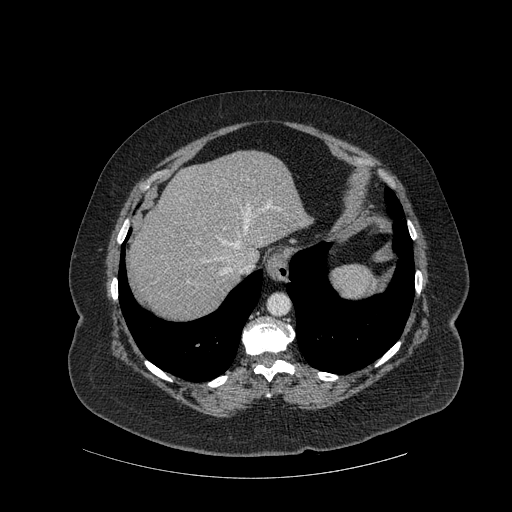

512x512, CT image
• lung: bbox=[286, 188, 414, 373]; bbox=[118, 247, 262, 381]
• liver: bbox=[130, 151, 312, 321]
• bone: bbox=[243, 319, 294, 354]; bbox=[208, 376, 227, 386]; bbox=[111, 278, 117, 299]; bbox=[254, 360, 294, 381]; bbox=[415, 271, 422, 292]; bbox=[376, 342, 400, 366]; bbox=[318, 372, 337, 380]; bbox=[408, 221, 416, 239]; bbox=[145, 361, 171, 381]